FLAIR MR.
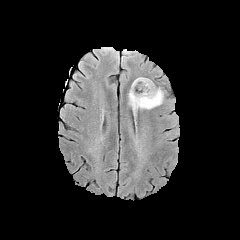
T1-weighted magnetic resonance.
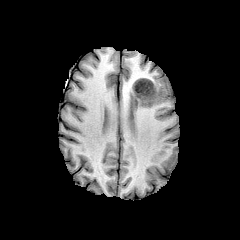
Post-contrast T1-weighted magnetic resonance.
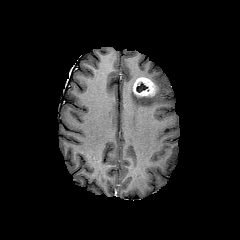
T2-weighted MRI.
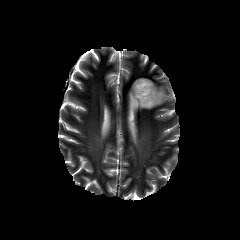
Brain.
Findings:
- non-enhancing tumor core: <box>136,82,147,92</box>, <box>135,92,156,98</box>
- enhancing tumor: <box>132,77,155,96</box>
- edema: <box>128,80,164,119</box>